MR image | Hippocampus 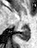
Posterior hippocampus — 16 27 30 40.